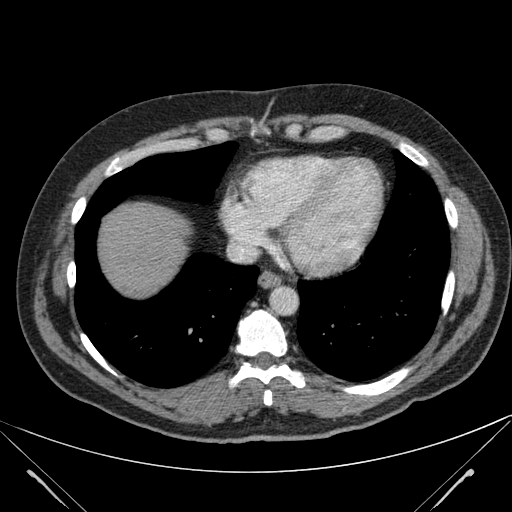

512x512 px | Abdomen | Computed tomography
The liver appears at [x1=98, y1=203, x2=187, y2=296].